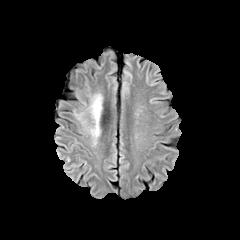
FLAIR MR.
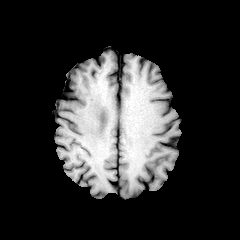
T1-weighted magnetic resonance of the same slice.
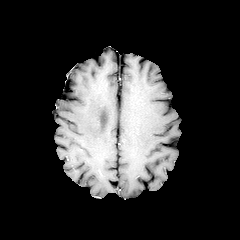
Post-contrast T1-weighted MRI.
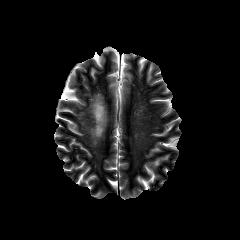
T2-weighted MR of the same slice.
240x240
edema:
  - bbox(74, 92, 103, 145)